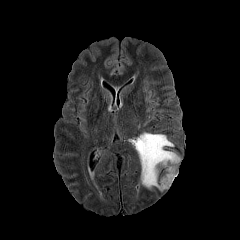
FLAIR MR image.
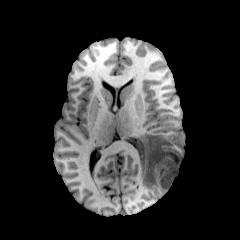
T1-weighted MRI.
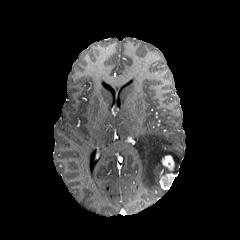
Post-contrast T1-weighted MRI.
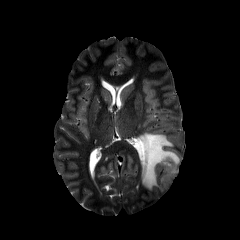
Same slice, T2-weighted magnetic resonance.
Head. Image size 240x240.
Segmented structures:
* enhancing tumor: (159,173,176,189), (161,155,174,169)
* edema: (134,132,180,191)
* non-enhancing tumor core: (159,164,176,174)